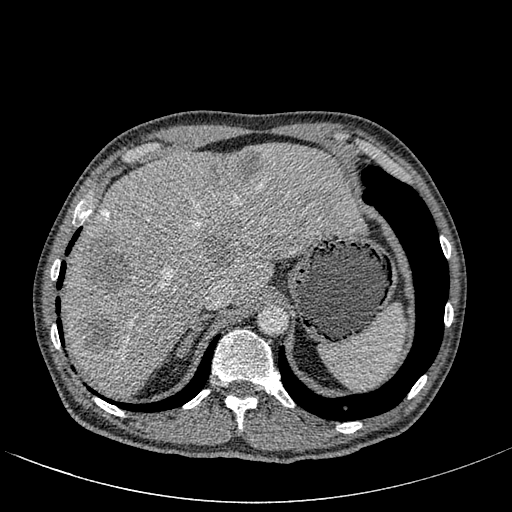

CT scan slice. 512x512 px. Hepatic lesion: bounding box (205,150,262,188), (205,224,240,265), (86,233,132,290), (265,236,276,244), (82,313,116,348), (317,194,329,205).
Liver: bounding box (63,144,367,396).